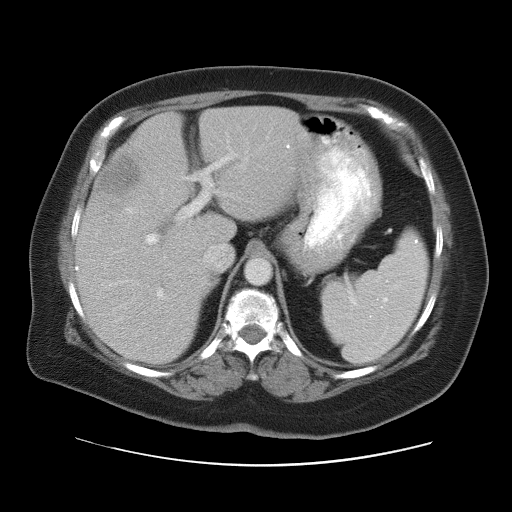
CT image

Annotated regions:
* spleen: box=[322, 232, 427, 362]